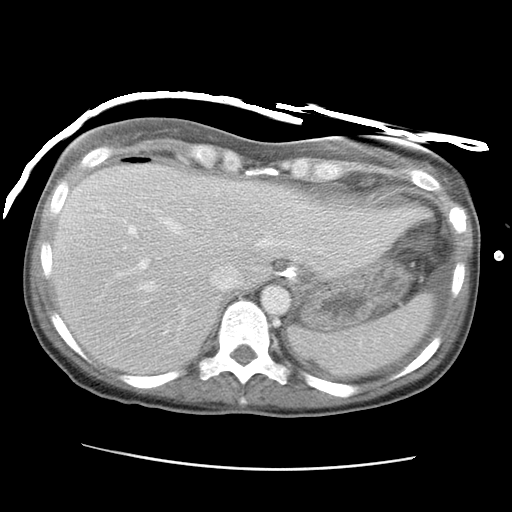

CT image
The liver is bounded by box(50, 163, 427, 376).